FLAIR magnetic resonance.
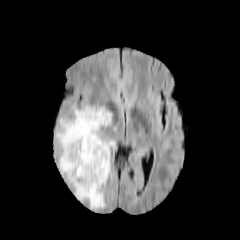
T1-weighted magnetic resonance.
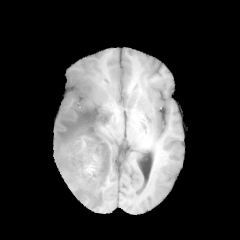
Post-contrast T1-weighted magnetic resonance.
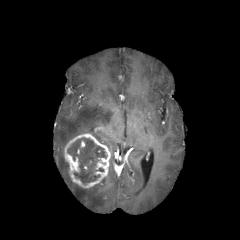
T2-weighted MR image.
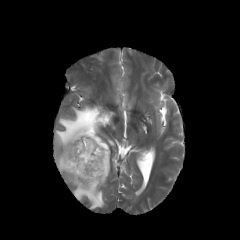
240x240; Brain
Edema = <box>55,105,113,209</box>.
Enhancing tumor = <box>64,133,111,188</box>.
Non-enhancing tumor core = <box>67,138,106,185</box>.